Field of view 388x388 mm; Computed tomography; Abdomen

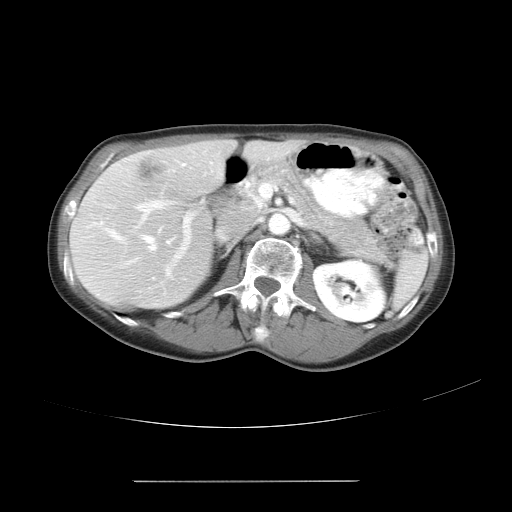
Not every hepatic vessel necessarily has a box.
- liver tumor: [x1=136, y1=152, x2=166, y2=181]
- hepatic vessel: [x1=158, y1=228, x2=160, y2=230], [x1=135, y1=200, x2=170, y2=227], [x1=181, y1=163, x2=184, y2=165], [x1=108, y1=230, x2=126, y2=242], [x1=89, y1=222, x2=102, y2=225], [x1=166, y1=213, x2=192, y2=277], [x1=169, y1=169, x2=173, y2=170], [x1=125, y1=259, x2=134, y2=263], [x1=166, y1=238, x2=172, y2=243], [x1=143, y1=235, x2=155, y2=249]